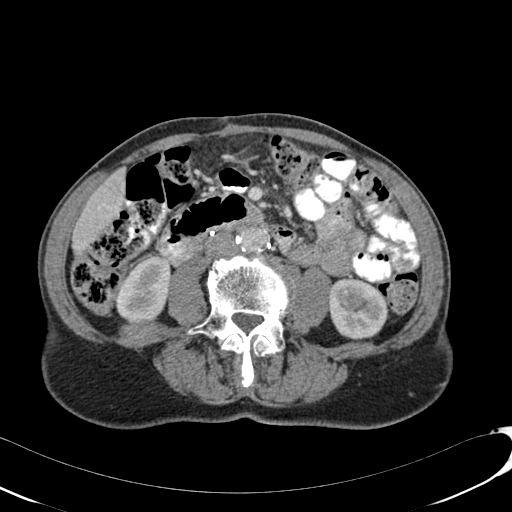
CT
Liver = (x1=73, y1=168, x2=124, y2=252).
Kidney = (x1=116, y1=257, x2=170, y2=322), (x1=329, y1=279, x2=386, y2=338).